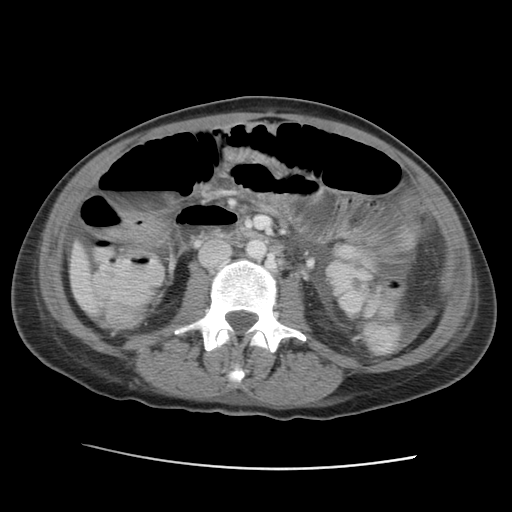 CT image.
• liver: [x1=70, y1=244, x2=102, y2=312]